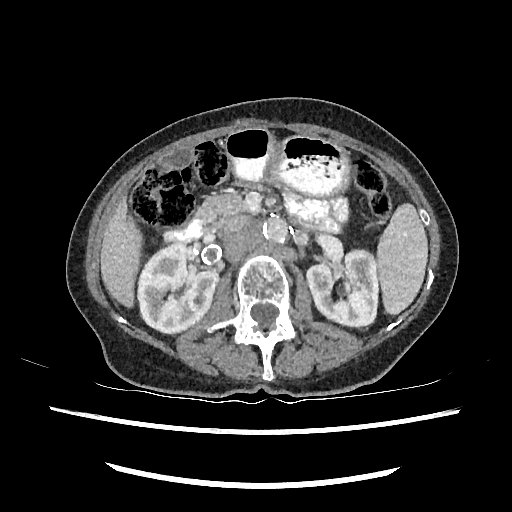

512x512; Computed tomography
<segmentation>
  <kidney>bbox=[138, 244, 217, 332]; bbox=[307, 252, 377, 325]</kidney>
  <liver>bbox=[100, 198, 141, 306]</liver>
</segmentation>